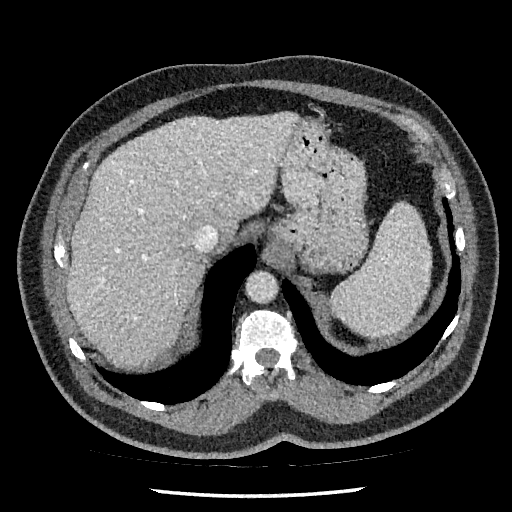

512x512. CT image.
Liver at l=67, t=112, r=298, b=366.